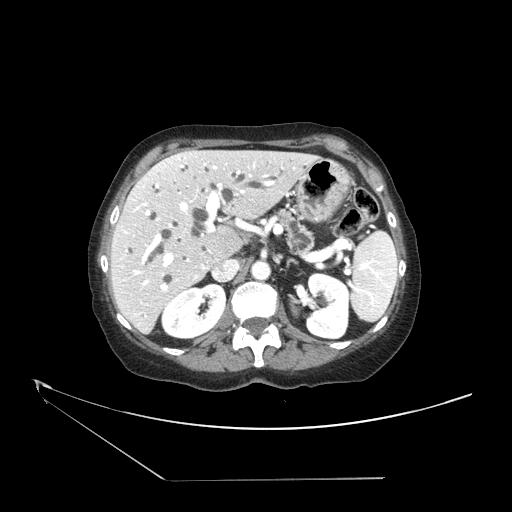 512x512 px, CT image

{
  "pancreas": [
    "[277,211,314,255]"
  ]
}